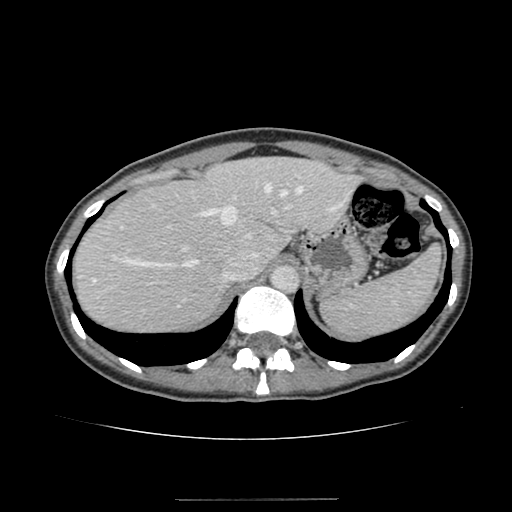 Abdomen | Computed tomography

Segmented structures:
• liver: <box>75,157,360,334</box>